Image size 512x512, Slice index 28, Liver, CT slice

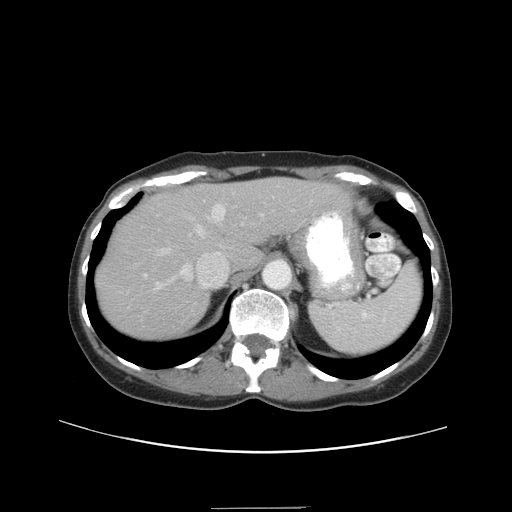
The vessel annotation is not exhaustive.
Annotated regions:
* hepatic vessel: left=144, top=274, right=145, bottom=276; left=181, top=265, right=190, bottom=274; left=197, top=226, right=203, bottom=235; left=186, top=275, right=191, bottom=279; left=260, top=214, right=262, bottom=215; left=212, top=204, right=224, bottom=220